CT. 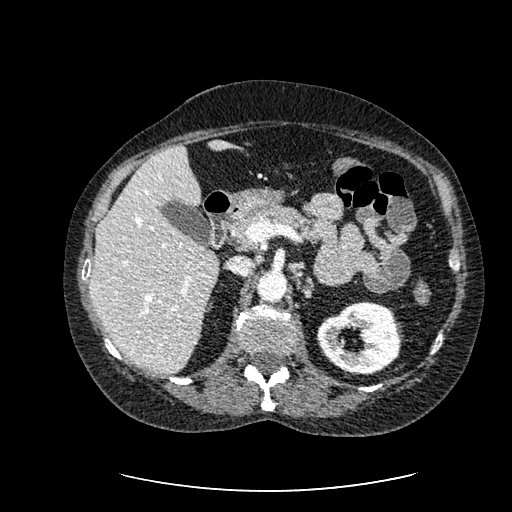

The kidney is at 318:302:399:373. 2 liver regions are bounded by 93:146:217:373, 208:139:230:150.